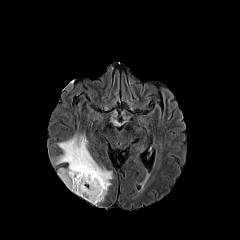
FLAIR MR.
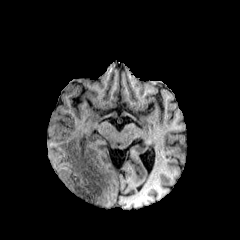
T1-weighted MR of the same slice.
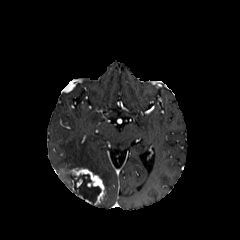
Post-contrast T1-weighted magnetic resonance.
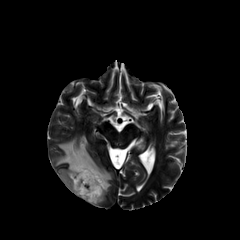
T2-weighted MRI of the same slice.
Head
The enhancing tumor lies within [x1=59, y1=167, x2=106, y2=204]. The non-enhancing tumor core is located at [x1=70, y1=173, x2=100, y2=205]. The edema appears at [x1=54, y1=135, x2=112, y2=191].